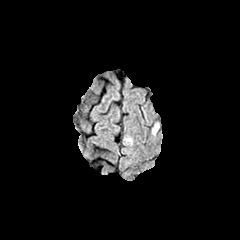
FLAIR MRI.
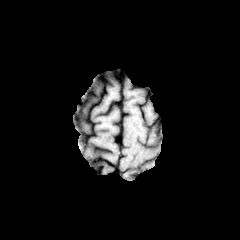
T1-weighted MRI.
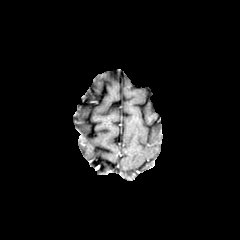
Same slice, post-contrast T1-weighted MRI.
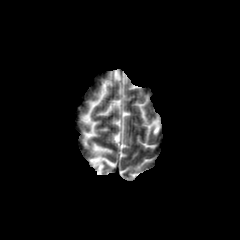
T2-weighted MR.
Brain.
Edema: 152, 122, 159, 135.